Abdomen, CT slice 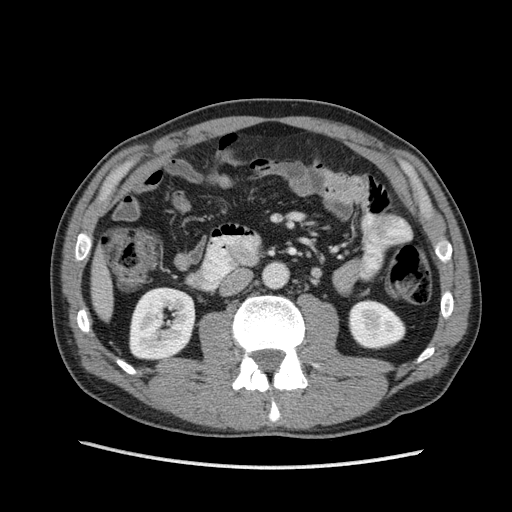

Kidney — bbox=[350, 302, 403, 346]; bbox=[130, 288, 194, 358].
Liver — bbox=[91, 254, 113, 319].